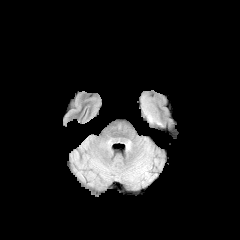
FLAIR MR image.
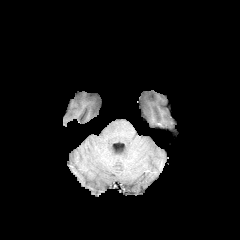
T1-weighted MR.
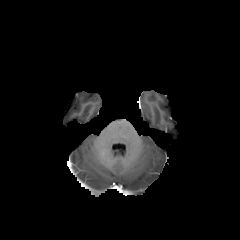
Post-contrast T1-weighted MR.
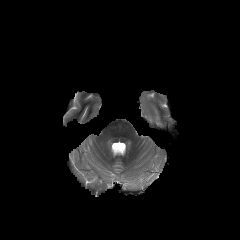
T2-weighted magnetic resonance of the same slice.
Brain, 240x240 px
<segmentation>
  <edema>[141, 95, 161, 124]</edema>
</segmentation>